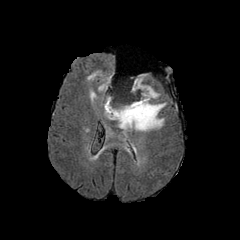
FLAIR MR image.
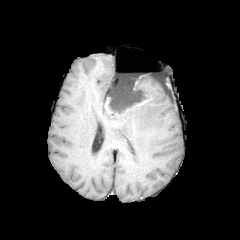
T1-weighted MR.
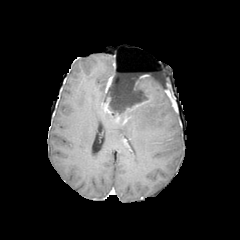
Post-contrast T1-weighted MRI.
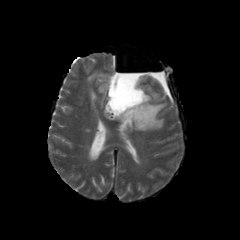
T2-weighted MR.
Head
The non-enhancing tumor core is located at region(105, 78, 143, 123). 3 edema regions are bounded by region(88, 71, 110, 104); region(90, 89, 97, 103); region(117, 75, 166, 138).